Abdomen. CT slice.
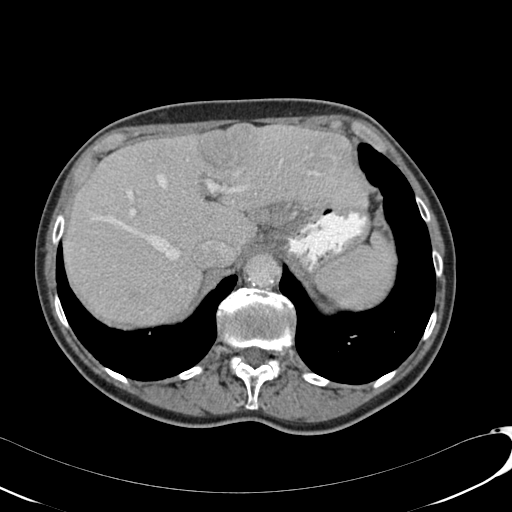 The liver lies within [x1=64, y1=124, x2=367, y2=324]. 2 liver lesion regions are bounded by [x1=199, y1=125, x2=258, y2=169], [x1=131, y1=291, x2=138, y2=301].